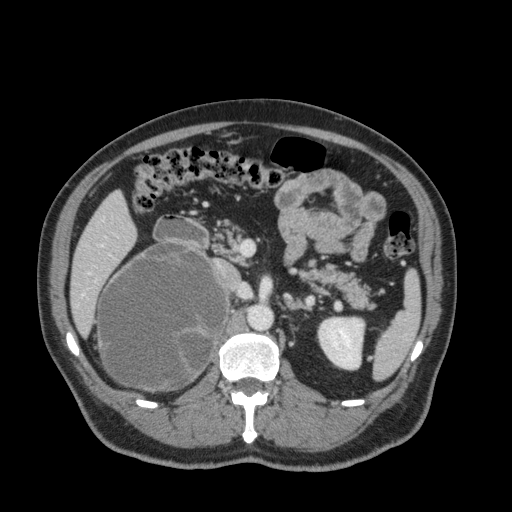

CT slice | Abdomen
Liver: bounding box 71,192,135,335.
Kidney: bounding box 319,318,363,369.